Slice 15/38 | Magnetic resonance
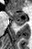 Annotated regions:
- posterior hippocampus: (15,22,25,25)
- anterior hippocampus: (7,10,27,21)